512x512; Slice 391 of 756; CT 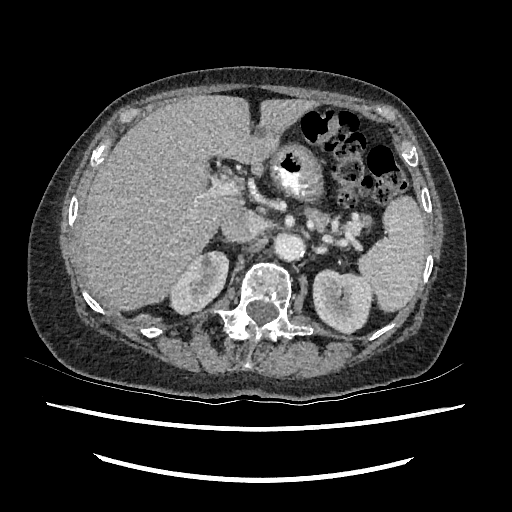

liver lesion: [256,125,268,137] | liver: [83,95,318,310] | kidney: [313,270,377,333], [170,251,228,313]